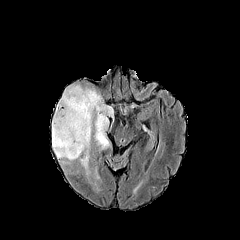
FLAIR MRI.
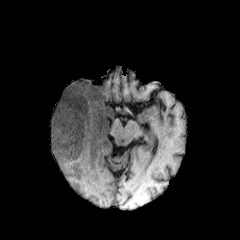
T1-weighted MR.
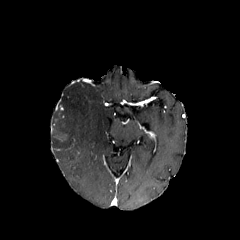
Post-contrast T1-weighted MR image of the same slice.
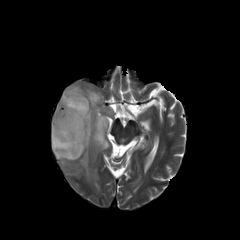
T2-weighted MRI.
Image size 240x240 | Brain
edema: (x1=51, y1=82, x2=113, y2=178)